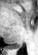
Medial temporal lobe, MR image
Segmented structures:
* posterior hippocampus: 11,43,21,47